Field of view 436 mm wide, 5.00 mm slice spacing; CT slice; Image size 512x512; Liver 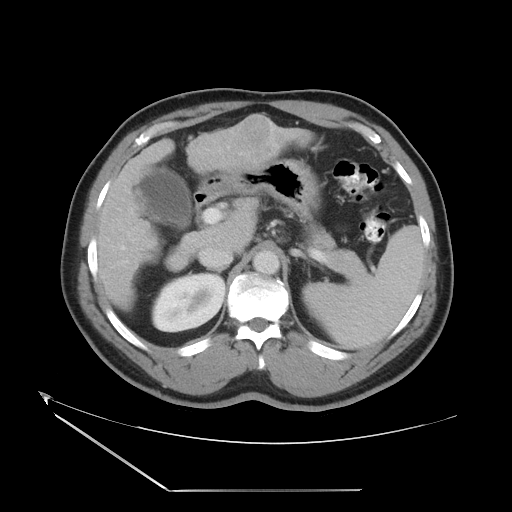 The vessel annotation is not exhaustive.
Annotated regions:
- hepatic vessel: box=[121, 246, 124, 249]; box=[124, 260, 128, 262]
- liver tumor: box=[239, 116, 271, 144]